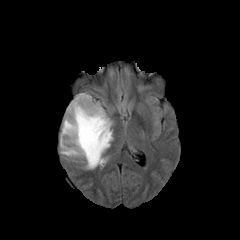
FLAIR magnetic resonance.
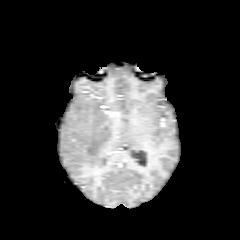
T1-weighted MR.
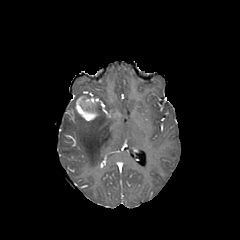
Same slice, post-contrast T1-weighted MR.
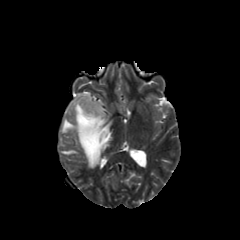
T2-weighted MR image.
Head
{"edema": ["(60,93,112,168)"], "enhancing_tumor": ["(75,96,98,120)"]}